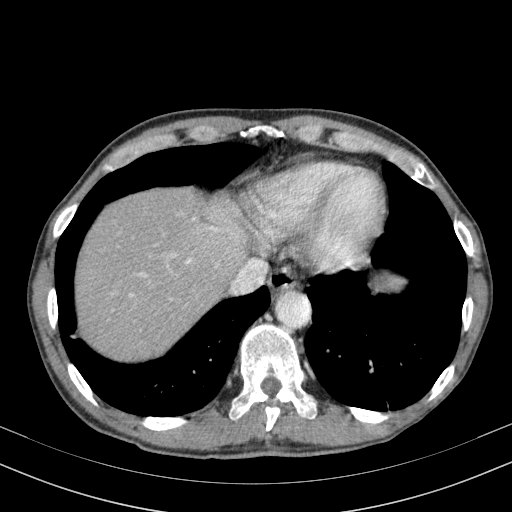 CT; 512x512 px
{"liver": ["x1=234, y1=176, x2=243, y2=193", "x1=75, y1=187, x2=268, y2=361"]}